Head. Field of view 240 mm wide, 1.00 mm slice spacing.
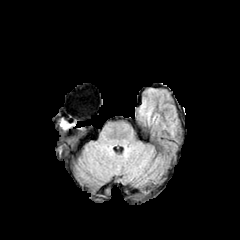
FLAIR MR.
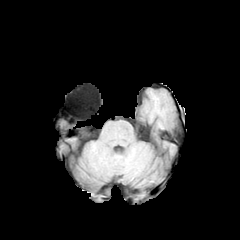
T1-weighted MRI.
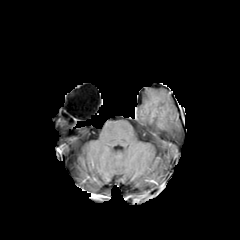
Same slice, post-contrast T1-weighted MR image.
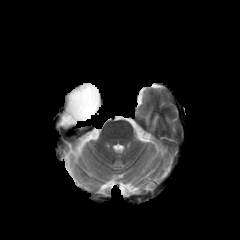
T2-weighted MR of the same slice.
edema: x1=60 y1=121 x2=71 y2=129